Slice index 38, Pelvis, CT image

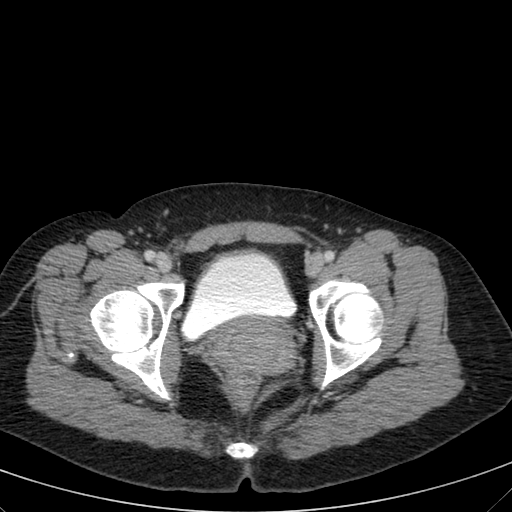

Urinary bladder — bbox=[182, 258, 293, 340].